Slice index 200, Field of view 350x350 mm, CT image
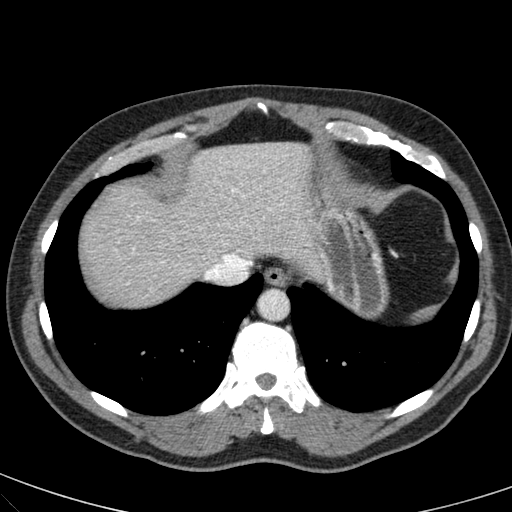
{
  "liver": [
    "(x1=83, y1=141, x2=320, y2=304)"
  ]
}